Image width 500 mm. CT image. 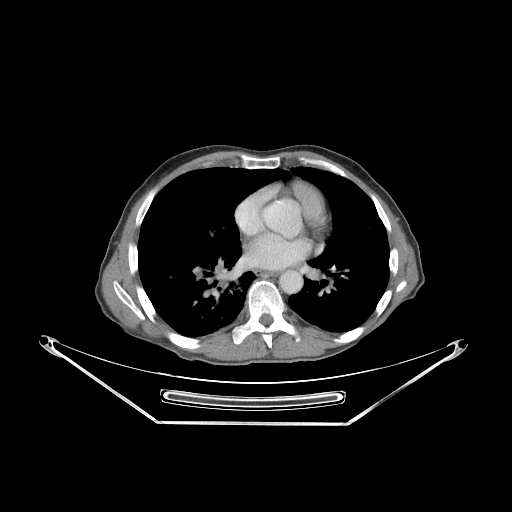
Lung at left=138, top=167, right=389, bottom=336.
Bone at left=137, top=287, right=156, bottom=324; left=169, top=333, right=199, bottom=348; left=397, top=281, right=405, bottom=291; left=372, top=195, right=390, bottom=230; left=389, top=249, right=397, bottom=273; left=335, top=328, right=362, bottom=342; left=114, top=282, right=144, bottom=319; left=376, top=291, right=391, bottom=314; left=136, top=192, right=154, bottom=224; left=242, top=155, right=279, bottom=168; left=234, top=280, right=294, bottom=347; left=128, top=245, right=137, bottom=272.